Brain, 240x240
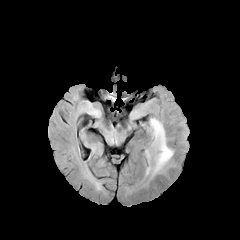
FLAIR magnetic resonance.
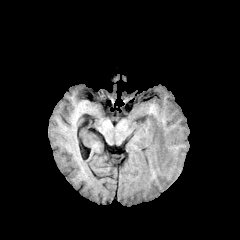
T1-weighted MR.
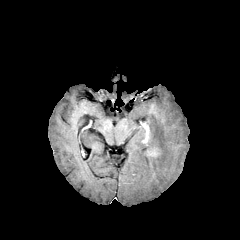
Post-contrast T1-weighted MRI.
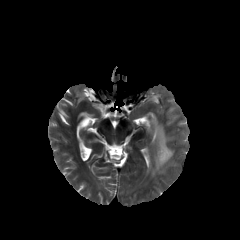
T2-weighted MR.
Edema: 148:116:173:172.